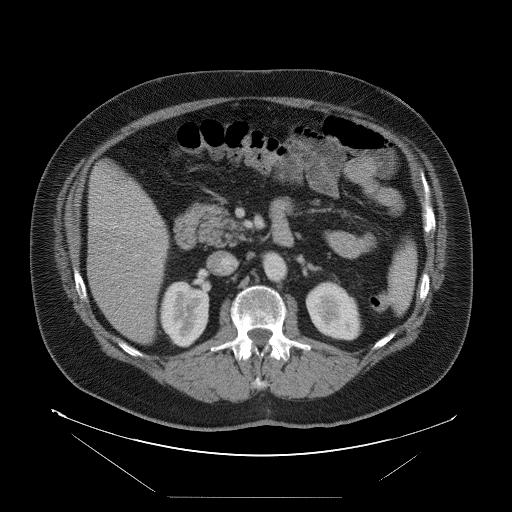

CT slice, 512x512 px
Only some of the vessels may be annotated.
Hepatic vessel: bbox(148, 225, 150, 226); bbox(152, 260, 161, 267); bbox(130, 290, 133, 292); bbox(152, 222, 160, 226); bbox(127, 232, 129, 233); bbox(155, 270, 160, 271); bbox(117, 244, 119, 246); bbox(159, 229, 162, 231); bbox(134, 254, 138, 256); bbox(112, 222, 116, 227).